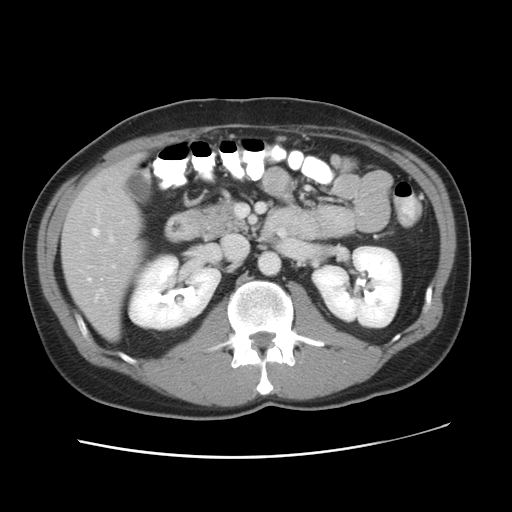

Computed tomography | Abdomen

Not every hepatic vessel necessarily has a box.
{
  "hepatic_vessel": [
    "x1=92 y1=228 x2=98 y2=234",
    "x1=97 y1=209 x2=98 y2=215",
    "x1=88 y1=277 x2=90 y2=279",
    "x1=95 y1=288 x2=101 y2=299",
    "x1=109 y1=235 x2=112 y2=240"
  ]
}